FLAIR MR.
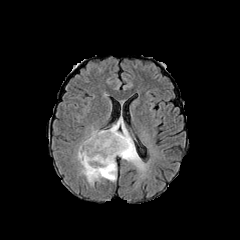
T1-weighted magnetic resonance.
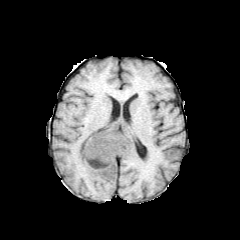
Post-contrast T1-weighted MR.
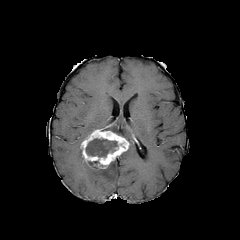
T2-weighted MR.
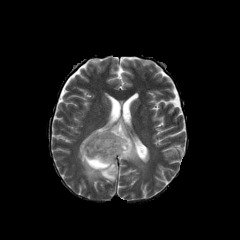
240x240 px
Non-enhancing tumor core — bbox(86, 139, 116, 156).
Edema — bbox(102, 114, 146, 170); bbox(77, 146, 117, 185).
Enhancing tumor — bbox(80, 129, 129, 168).